CT scan slice; Slice 90 of 139; Abdomen

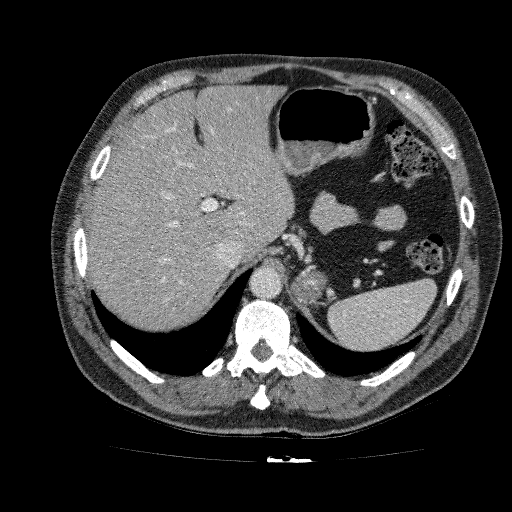

liver: (87, 84, 294, 331)